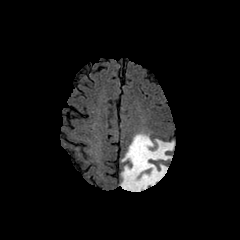
FLAIR magnetic resonance.
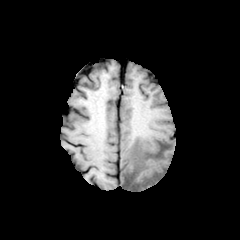
T1-weighted MR image of the same slice.
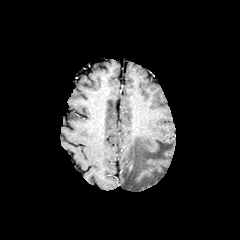
Same slice, post-contrast T1-weighted MR image.
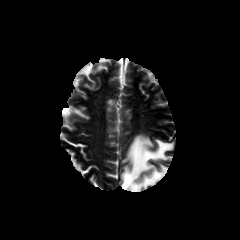
Same slice, T2-weighted MR image.
Brain
The edema appears at (120,133,174,191).